FLAIR magnetic resonance.
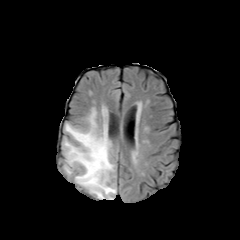
T1-weighted MRI.
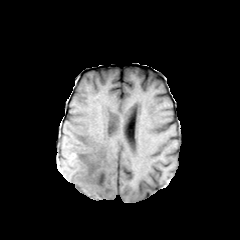
Post-contrast T1-weighted MRI.
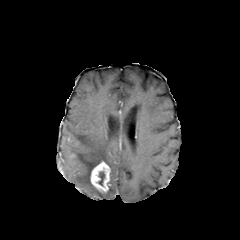
T2-weighted MR.
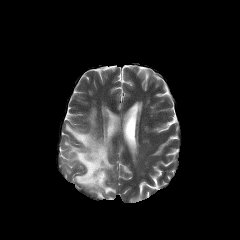
240x240 px | Head
Edema — [62, 108, 116, 199].
Enhancing tumor — [90, 160, 109, 192].